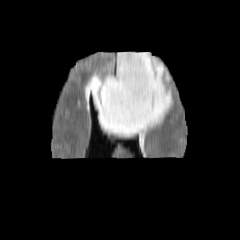
FLAIR MR.
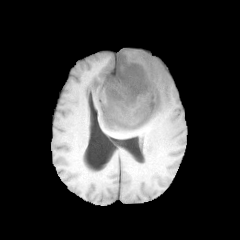
Same slice, T1-weighted MR.
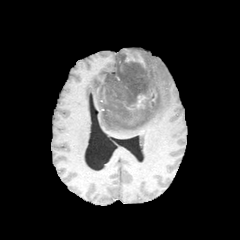
Post-contrast T1-weighted magnetic resonance.
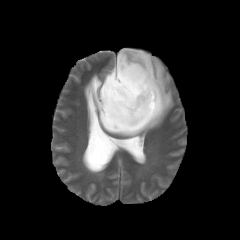
T2-weighted MRI.
Head
Non-enhancing tumor core at x1=107, y1=48, x2=157, y2=125; x1=104, y1=86, x2=118, y2=94.
Edema at x1=90, y1=49, x2=173, y2=136.
Enhancing tumor at x1=136, y1=96, x2=148, y2=108.